Slice 86/155
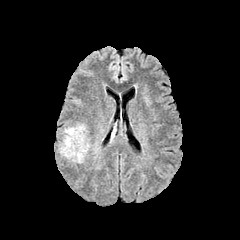
FLAIR MRI.
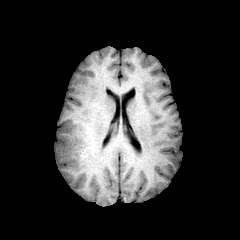
T1-weighted MR of the same slice.
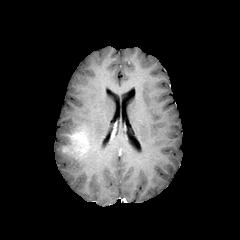
Same slice, post-contrast T1-weighted magnetic resonance.
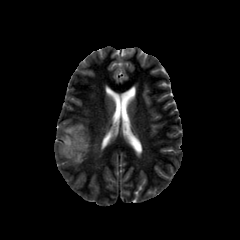
T2-weighted magnetic resonance.
edema: <bbox>58, 123, 99, 165</bbox> | enhancing tumor: <bbox>62, 129, 87, 157</bbox>